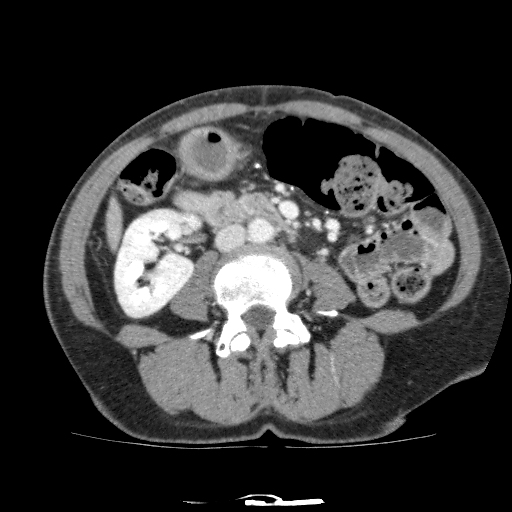
CT slice, Abdomen

{"liver": ["rect(105, 196, 123, 250)"], "kidney": ["rect(115, 210, 200, 316)"]}